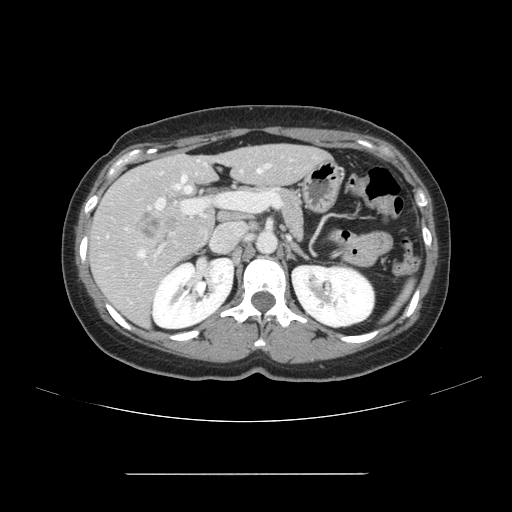 Liver; CT

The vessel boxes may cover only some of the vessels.
* liver tumor: l=132, t=214, r=157, b=237
* hepatic vessel: l=155, t=198, r=164, b=208; l=175, t=175, r=190, b=192; l=148, t=207, r=150, b=208; l=257, t=167, r=262, b=172; l=264, t=164, r=269, b=167; l=139, t=251, r=144, b=256